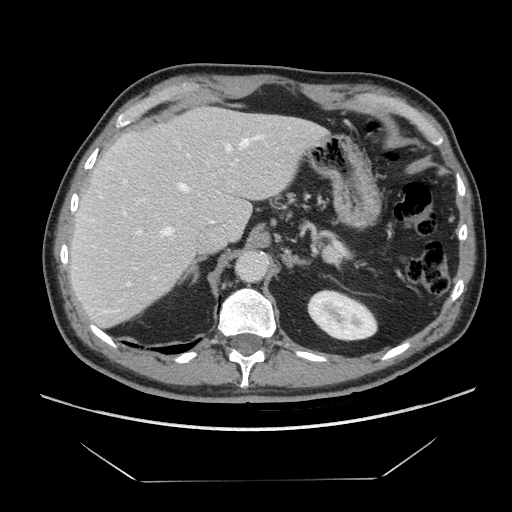

CT slice. Abdomen.

Pancreas — {"x1": 324, "y1": 247, "x2": 342, "y2": 261}.